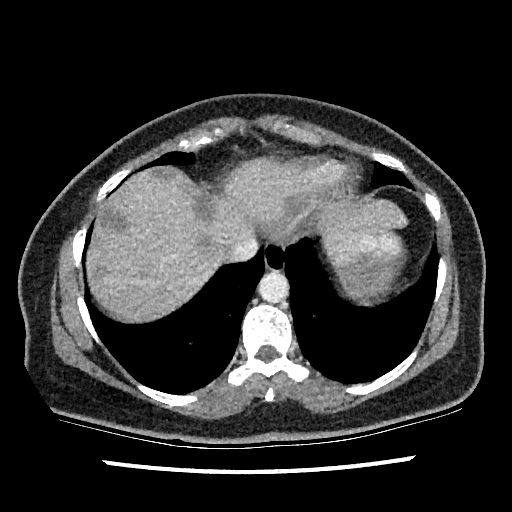 CT image; 512x512
Liver: bounding box x1=87, y1=158, x2=301, y2=319; x1=323, y1=201, x2=407, y2=244.
Focal liver lesion: bounding box x1=152, y1=167, x2=173, y2=178; x1=99, y1=208, x2=127, y2=230; x1=193, y1=190, x2=212, y2=221; x1=94, y1=266, x2=107, y2=277; x1=200, y1=235, x2=213, y2=252; x1=286, y1=196, x2=294, y2=213.